FLAIR MRI.
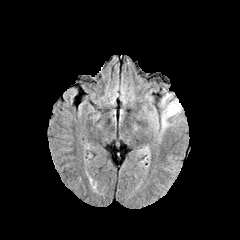
T1-weighted MR image.
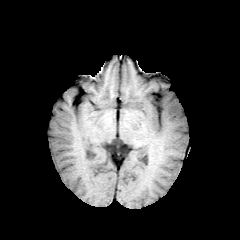
Post-contrast T1-weighted MR.
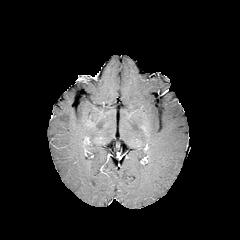
T2-weighted magnetic resonance.
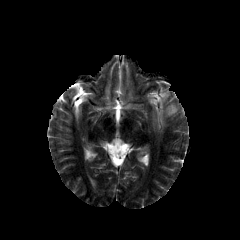
240x240 px
edema:
  - (144,92,182,136)